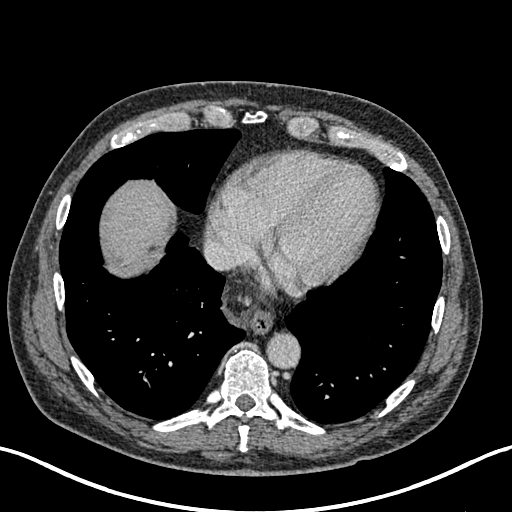 CT
{
  "liver": [
    "region(100, 180, 175, 272)"
  ],
  "hepatic_lesion": [
    "region(145, 243, 156, 254)"
  ]
}